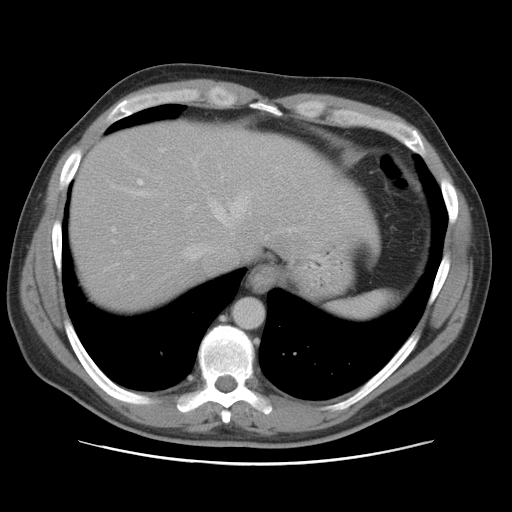
CT scan slice; Liver; Image size 512x512
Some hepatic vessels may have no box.
Annotated regions:
- hepatic vessel: l=209, t=193, r=250, b=235; l=185, t=243, r=219, b=259; l=227, t=248, r=229, b=250; l=137, t=179, r=143, b=184